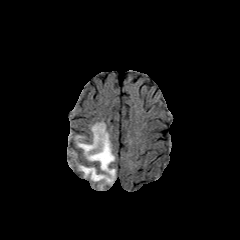
FLAIR MRI.
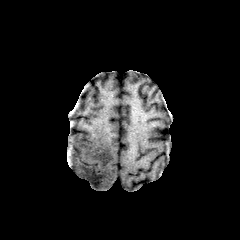
Same slice, T1-weighted MRI.
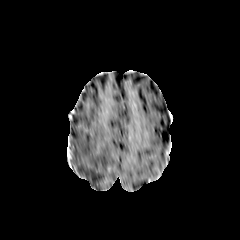
Post-contrast T1-weighted MR image.
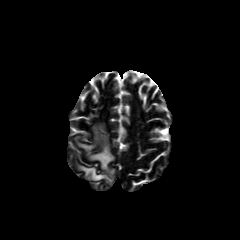
T2-weighted MRI.
Brain; Image size 240x240
The edema appears at box(76, 123, 115, 188).